CT 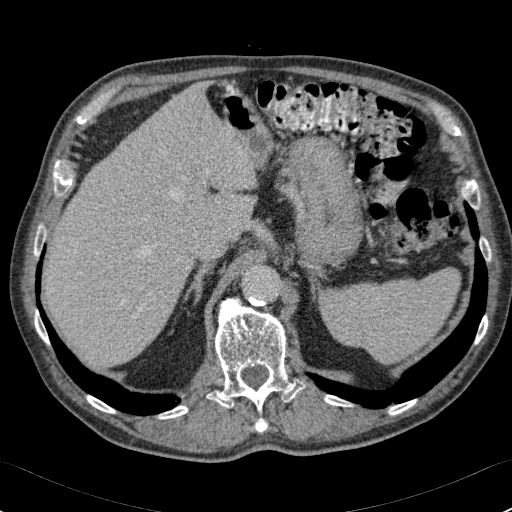

The liver is at (x1=46, y1=82, x2=255, y2=364).